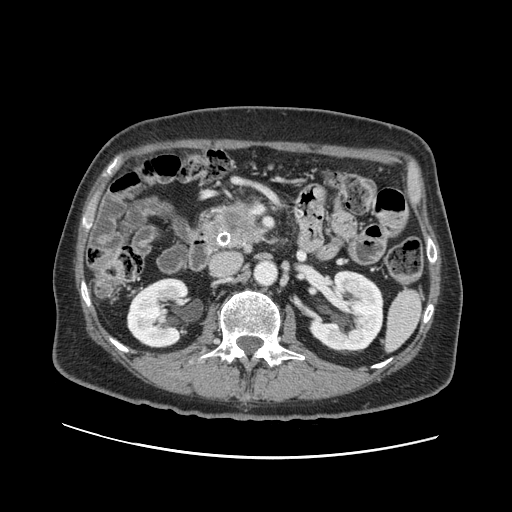

Computed tomography | 512x512 px
Pancreas: 197,195,269,254.
Pancreatic tumor: 214,204,257,241.